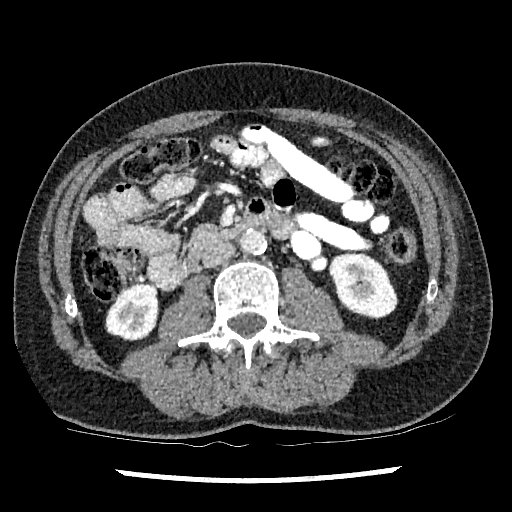

512x512 | Abdomen | CT scan slice
Segmented structures:
• kidney: [331,254,395,316], [107,285,156,338]